Abdomen. 512x512. Computed tomography. Slice index 106.

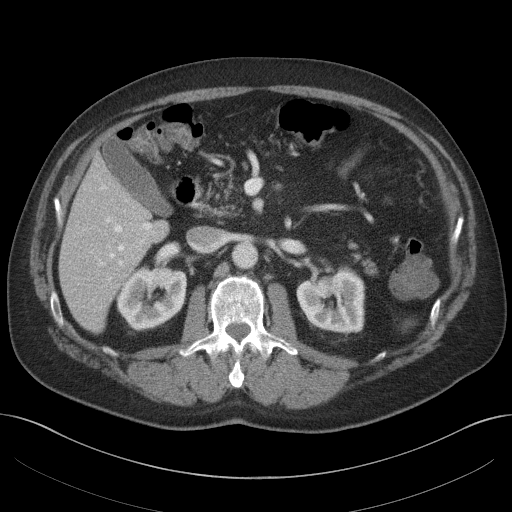

Kidney: box=[297, 271, 363, 330]; box=[118, 269, 185, 327].
Liver: box=[59, 157, 155, 330].